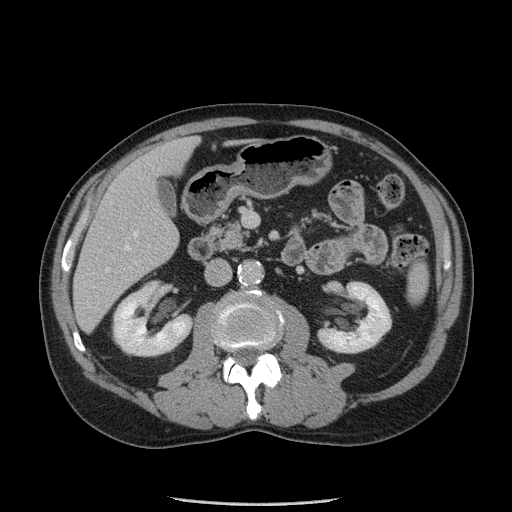

CT slice
Findings:
* pancreas: 207 220 247 251